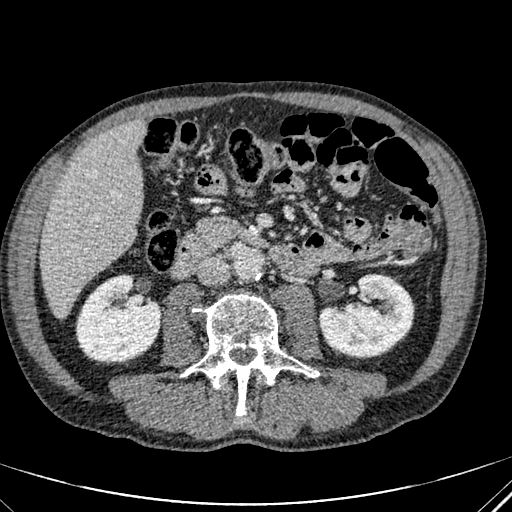 512x512; CT; Abdomen
Liver: region(40, 120, 143, 317).
Kidney: region(320, 275, 412, 356); region(77, 276, 159, 360).